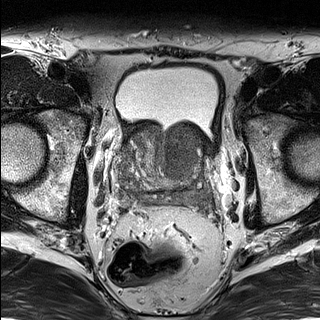
T2-weighted MR image.
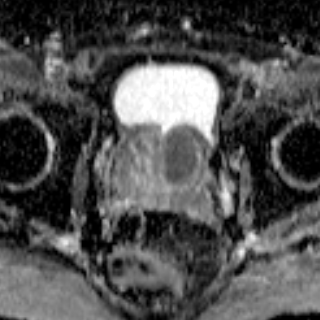
ADC magnetic resonance.
Prostate
Segmented structures:
- prostate transition zone: 121:126:201:190